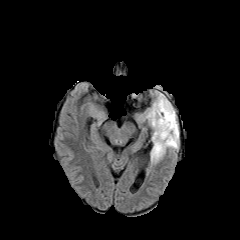
FLAIR MR.
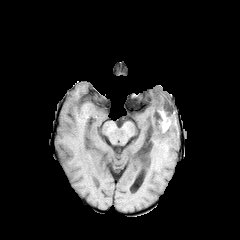
T1-weighted MR image.
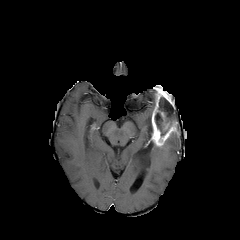
Post-contrast T1-weighted MR image of the same slice.
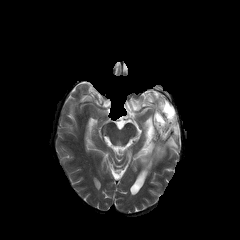
T2-weighted MRI of the same slice.
240x240
edema:
  - (x1=140, y1=103, x2=152, y2=135)
  - (x1=149, y1=132, x2=179, y2=167)
non-enhancing_tumor_core:
  - (x1=155, y1=98, x2=175, y2=132)
  - (x1=148, y1=114, x2=154, y2=145)
enhancing_tumor:
  - (x1=151, y1=86, x2=178, y2=146)